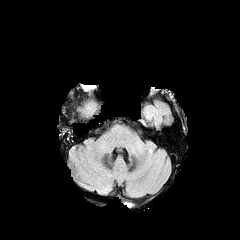
FLAIR magnetic resonance.
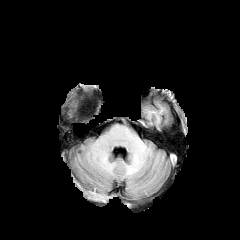
T1-weighted magnetic resonance.
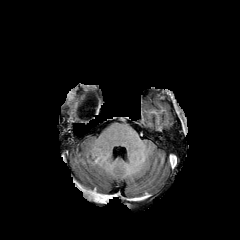
Same slice, post-contrast T1-weighted magnetic resonance.
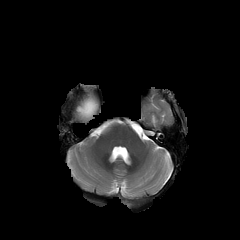
T2-weighted MR image.
Brain.
Non-enhancing tumor core = 84:104:93:113.